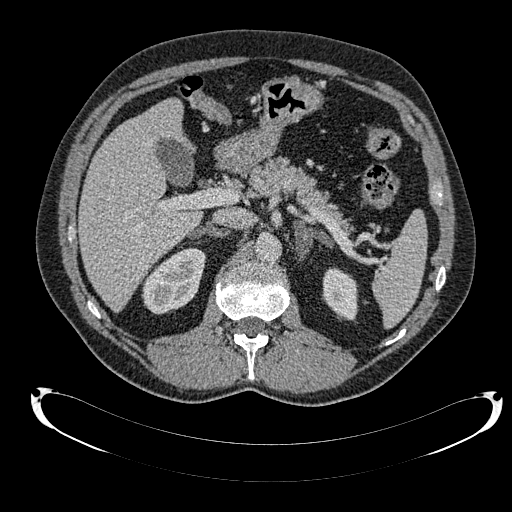 CT slice

kidney:
  - rect(143, 249, 204, 313)
  - rect(323, 269, 356, 318)
liver:
  - rect(79, 99, 201, 310)